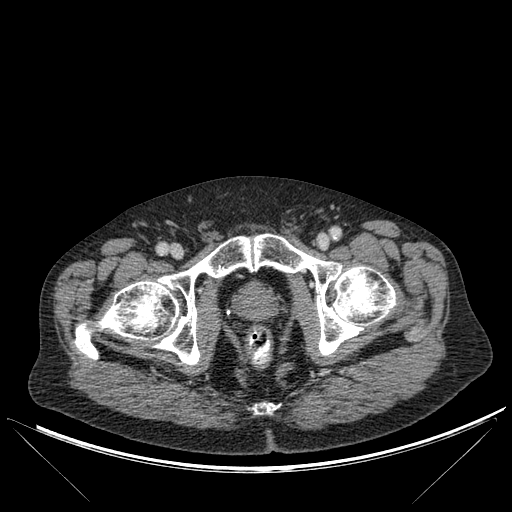
Computed tomography. 512x512 px.

Annotated regions:
* bone: <bbox>75, 323, 97, 359</bbox>, <bbox>254, 403, 273, 414</bbox>, <bbox>96, 234, 395, 365</bbox>